Brain. Slice 47/155.
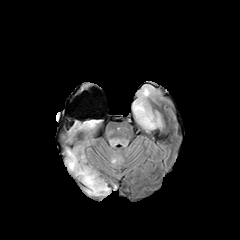
FLAIR MR image.
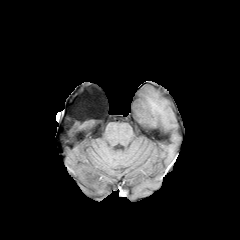
T1-weighted MRI.
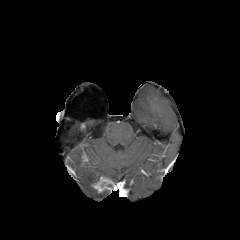
Post-contrast T1-weighted MR of the same slice.
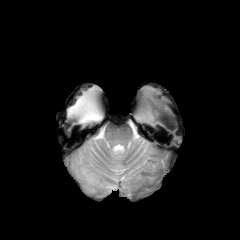
T2-weighted MRI.
The enhancing tumor is at bbox(94, 179, 111, 191). The non-enhancing tumor core lies within bbox(94, 176, 121, 194). 3 edema regions are located at bbox(66, 149, 108, 195); bbox(78, 120, 99, 128); bbox(136, 105, 152, 125).